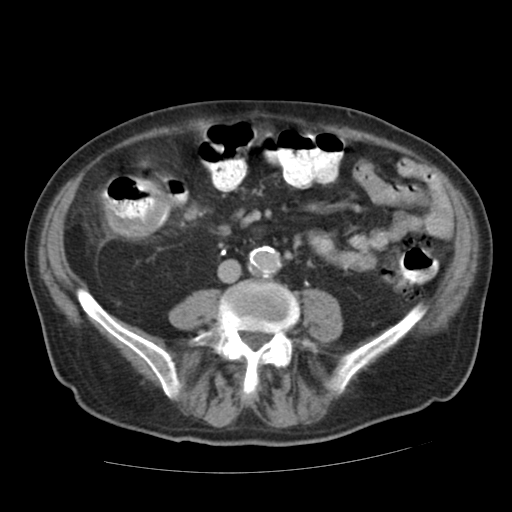
Computed tomography

Annotated regions:
• colon tumor: bbox=[106, 190, 171, 236]